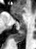 MR. Hippocampus. {
  "posterior_hippocampus": [
    "x1=14 y1=29 x2=25 y2=42"
  ],
  "anterior_hippocampus": [
    "x1=12 y1=13 x2=14 y2=15"
  ]
}